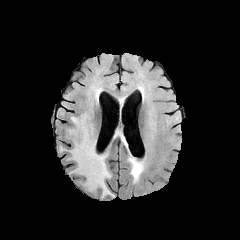
FLAIR MR.
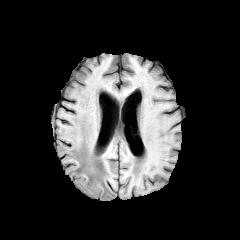
Same slice, T1-weighted MR.
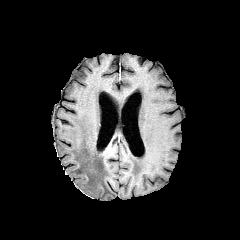
Post-contrast T1-weighted MR image.
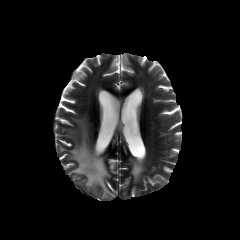
T2-weighted MR image of the same slice.
Annotated regions:
• edema: left=127, top=156, right=145, bottom=183; left=69, top=120, right=111, bottom=197